CT image, 512x512

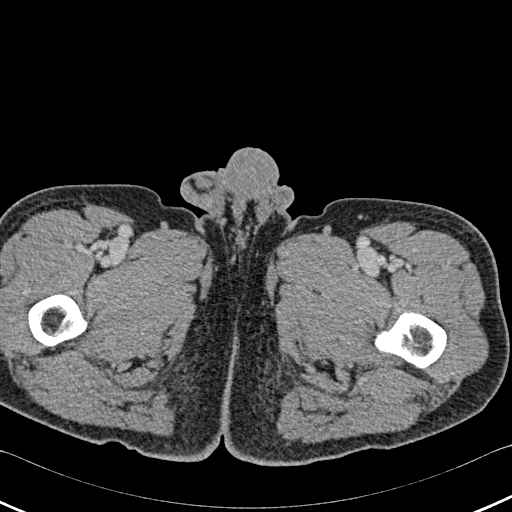 Bone at box=[375, 313, 446, 367]; box=[29, 295, 86, 345].